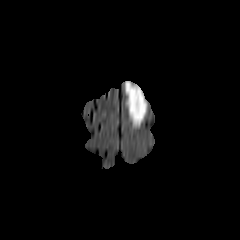
FLAIR magnetic resonance.
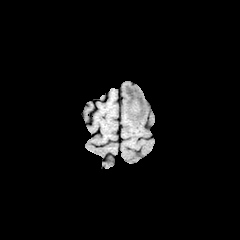
T1-weighted MRI.
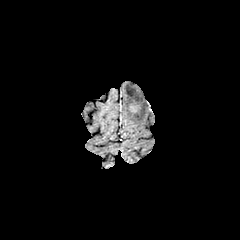
Same slice, post-contrast T1-weighted MR.
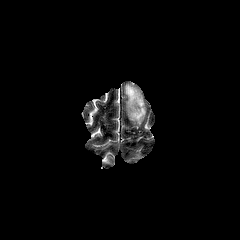
T2-weighted MRI.
{"edema": ["124, 81, 146, 128"]}